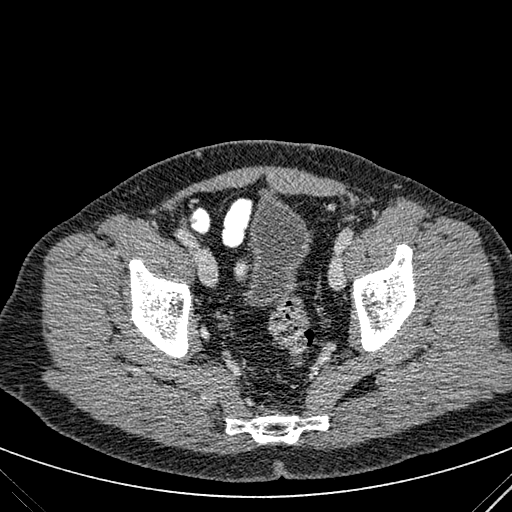 Computed tomography; Lower abdomen

The urinary bladder appears at <box>238,197,313,309</box>.